Slice index 137 | Lung | CT image 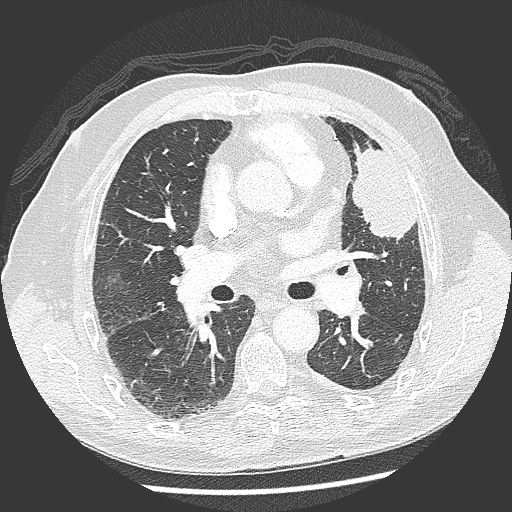 The lung tumor is at (352, 140, 415, 240).